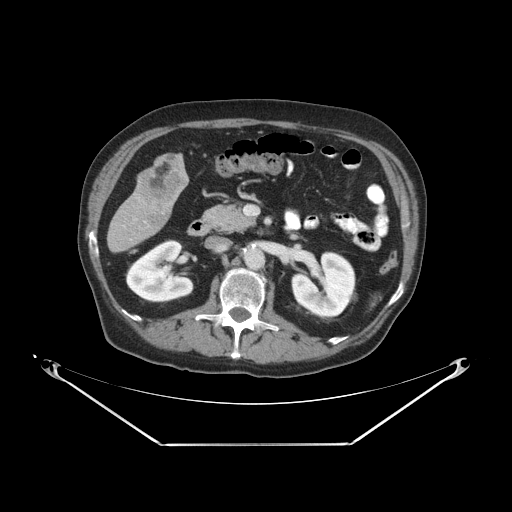

Abdomen | CT image
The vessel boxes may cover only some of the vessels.
Liver tumor: bounding box (137, 154, 186, 209).
Hepatic vessel: bounding box (133, 218, 136, 220).